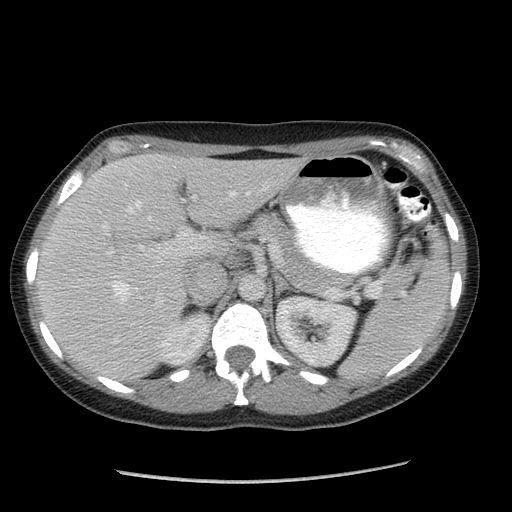 Computed tomography
Spleen = left=343, top=236, right=450, bottom=378.